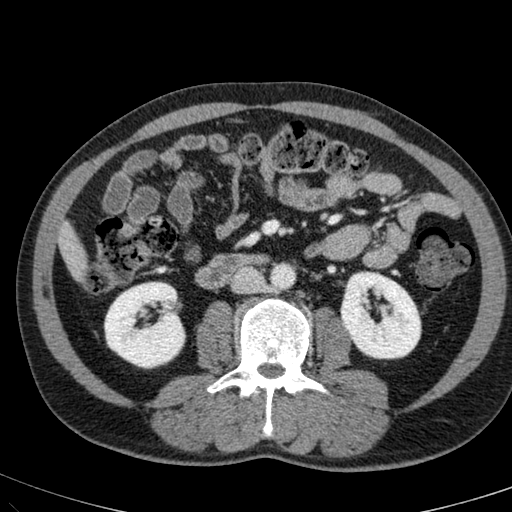
CT

liver:
  - 58, 222, 83, 267
kidney:
  - 342, 273, 419, 357
  - 105, 283, 183, 366